Slice 359/696; CT; Liver 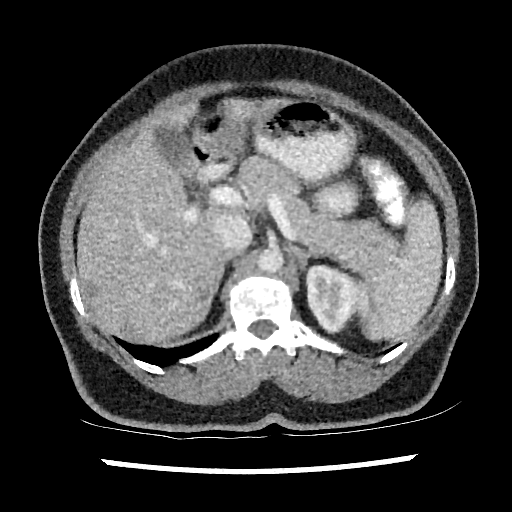 {
  "liver_lesion": [
    "86:282:98:297",
    "121:324:131:335",
    "197:285:208:301"
  ],
  "kidney": [
    "307:266:365:330"
  ],
  "liver": [
    "262:99:288:116",
    "77:103:226:341",
    "227:100:253:120"
  ]
}